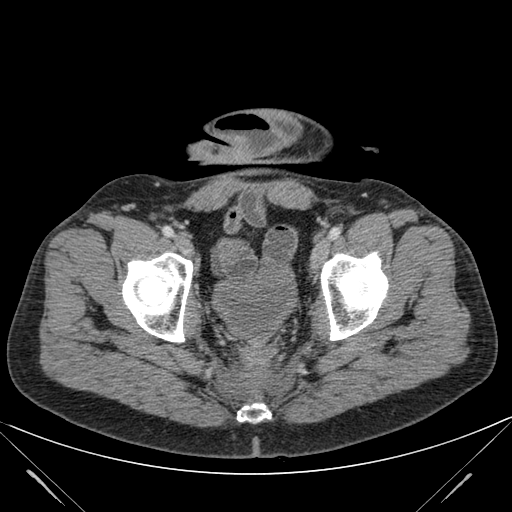

CT scan slice
urinary bladder: left=212, top=257, right=297, bottom=339